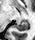 35x40 px; MRI slice

The posterior hippocampus lies within x1=14 y1=20 x2=28 y2=30.